CT. Field of view 360 mm wide, 0.80 mm slice spacing. Thorax. Slice index 667.

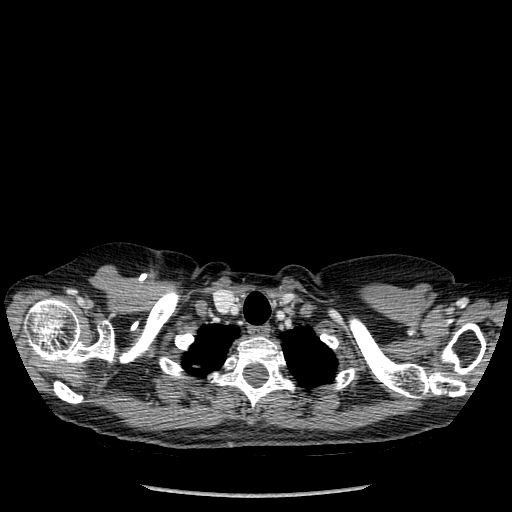 lung:
  - left=182, top=324, right=239, bottom=376
  - left=280, top=326, right=337, bottom=388
  - left=243, top=292, right=270, bottom=324
bone:
  - left=320, top=333, right=338, bottom=348
  - left=119, top=289, right=179, bottom=362
  - left=440, top=322, right=485, bottom=375
  - left=349, top=318, right=466, bottom=398
  - left=24, top=298, right=115, bottom=364
  - left=53, top=381, right=82, bottom=403
  - left=159, top=357, right=184, bottom=377
  - left=175, top=332, right=193, bottom=349
  - left=208, top=336, right=294, bottom=407
  - left=334, top=368, right=355, bottom=389